Computed tomography. Liver. Field of view 346x346 mm.
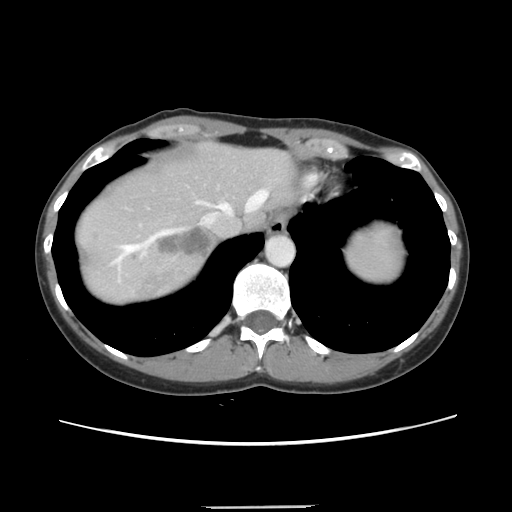

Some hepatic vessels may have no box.
<segmentation>
  <liver_tumor>(left=157, top=229, right=210, bottom=253)</liver_tumor>
  <hepatic_vessel>(left=200, top=215, right=206, bottom=223), (left=216, top=203, right=231, bottom=212), (left=112, top=245, right=144, bottom=266), (left=148, top=229, right=181, bottom=241), (left=194, top=196, right=206, bottom=205), (left=246, top=191, right=266, bottom=209)</hepatic_vessel>
</segmentation>